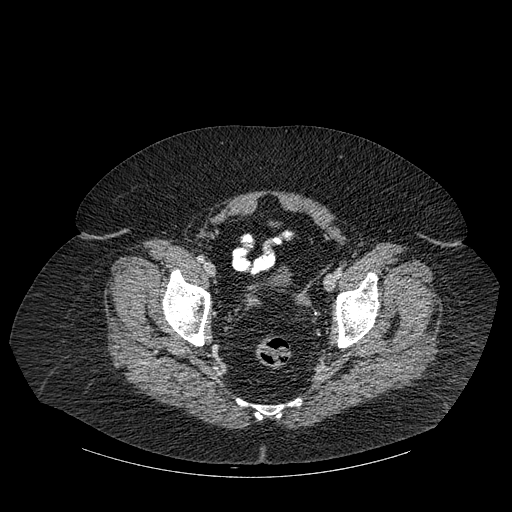

Computed tomography
5 bone regions appear at <bbox>251, 405, 283, 419</bbox>, <bbox>163, 270, 210, 345</bbox>, <bbox>336, 272, 378, 347</bbox>, <bbox>288, 398, 301, 406</bbox>, <bbox>236, 398, 247, 405</bbox>.